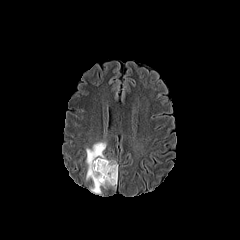
FLAIR magnetic resonance.
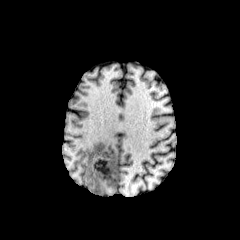
Same slice, T1-weighted MRI.
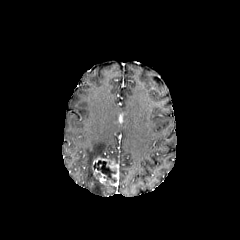
Post-contrast T1-weighted magnetic resonance of the same slice.
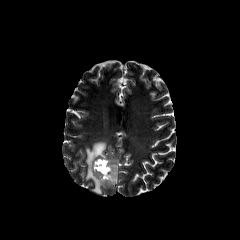
T2-weighted MRI.
Head
Edema: (84, 140, 106, 193).
Non-enhancing tumor core: (93, 161, 116, 186).
Enhancing tumor: (92, 165, 106, 184), (93, 157, 117, 181).